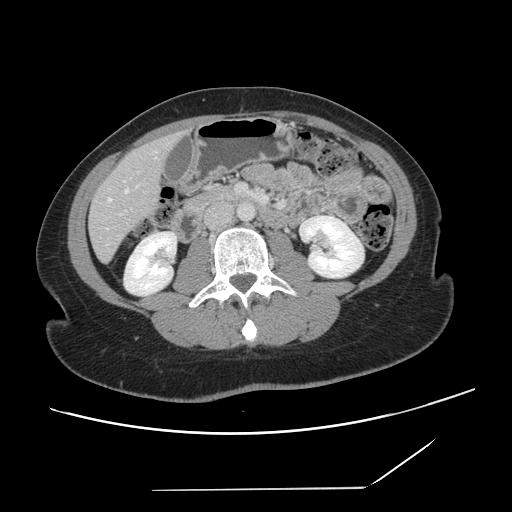
Liver | Computed tomography
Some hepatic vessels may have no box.
Segmented structures:
* hepatic vessel: (119, 213, 121, 214), (126, 189, 128, 193), (108, 198, 111, 201)